CT scan slice, 512x512 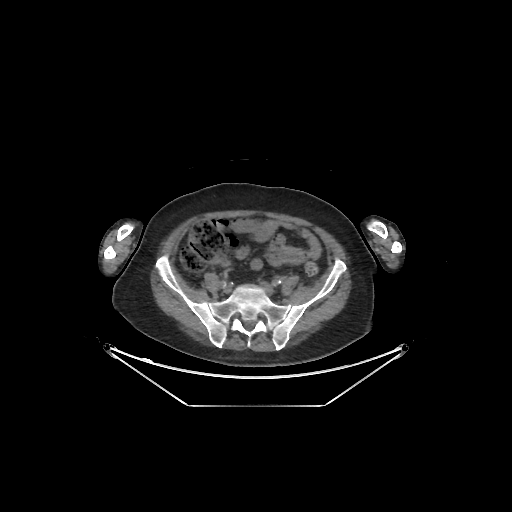
<segmentation>
  <bone>rect(104, 246, 115, 259); rect(156, 255, 345, 349); rect(368, 221, 387, 238); rect(117, 224, 133, 241); rect(391, 241, 401, 252)</bone>
</segmentation>